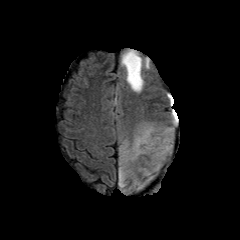
FLAIR magnetic resonance.
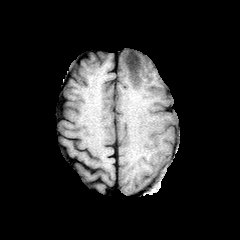
T1-weighted MRI of the same slice.
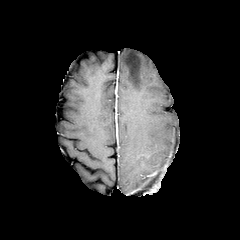
Post-contrast T1-weighted MRI.
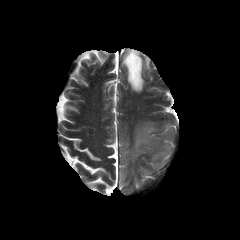
Same slice, T2-weighted MR image.
Brain
Segmented structures:
• edema: [x1=134, y1=127, x2=153, y2=151], [x1=120, y1=49, x2=149, y2=92], [x1=119, y1=162, x2=126, y2=187]
• non-enhancing tumor core: [x1=125, y1=53, x2=139, y2=81]